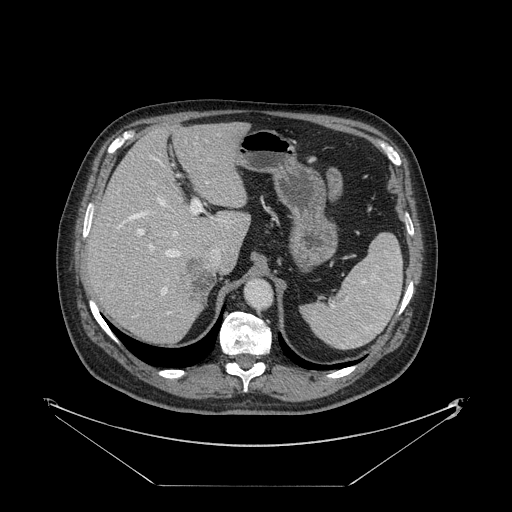

CT scan slice; 512x512; Abdomen

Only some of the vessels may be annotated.
Liver tumor: bbox(183, 257, 214, 304).
Hepatic vessel: bbox(150, 156, 155, 158); bbox(167, 312, 168, 313); bbox(173, 231, 176, 234); bbox(161, 288, 165, 294); bbox(176, 174, 178, 176); bbox(171, 163, 172, 165); bbox(190, 200, 205, 213); bbox(150, 181, 152, 182); bbox(149, 244, 152, 248); bbox(138, 229, 143, 234).